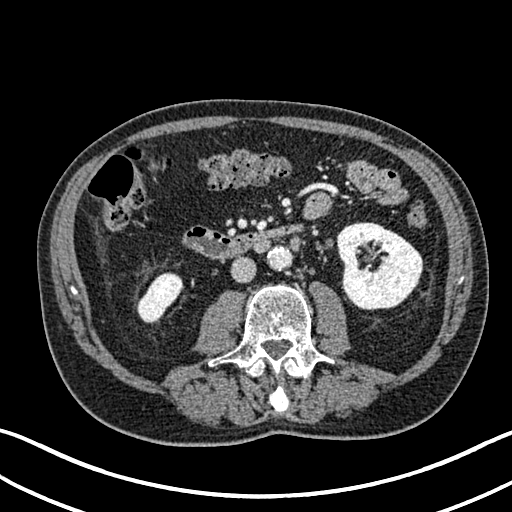 Abdomen, CT slice

2 kidney regions appear at {"x1": 338, "y1": 223, "x2": 421, "y2": 308}, {"x1": 138, "y1": 274, "x2": 181, "y2": 321}.